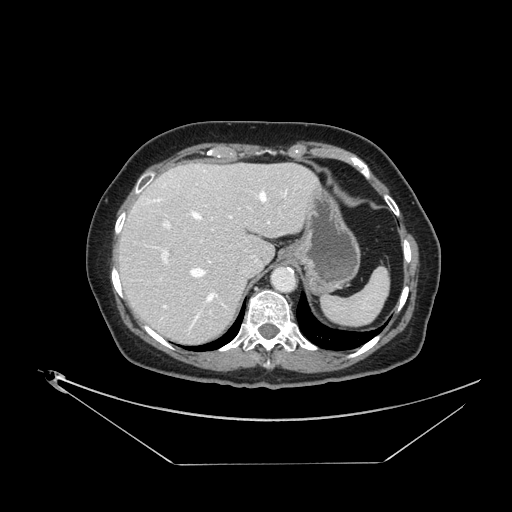

Image size 512x512, CT image

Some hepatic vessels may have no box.
{"hepatic_vessel": ["bbox(260, 191, 264, 199)", "bbox(142, 196, 162, 204)", "bbox(229, 215, 231, 218)", "bbox(250, 255, 260, 264)", "bbox(163, 220, 170, 228)", "bbox(190, 210, 202, 220)", "bbox(163, 305, 166, 307)", "bbox(162, 249, 168, 263)", "bbox(194, 312, 200, 317)", "bbox(189, 267, 205, 277)", "bbox(206, 292, 217, 302)"]}